MR

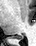 The posterior hippocampus is at {"x1": 11, "y1": 35, "x2": 23, "y2": 39}.